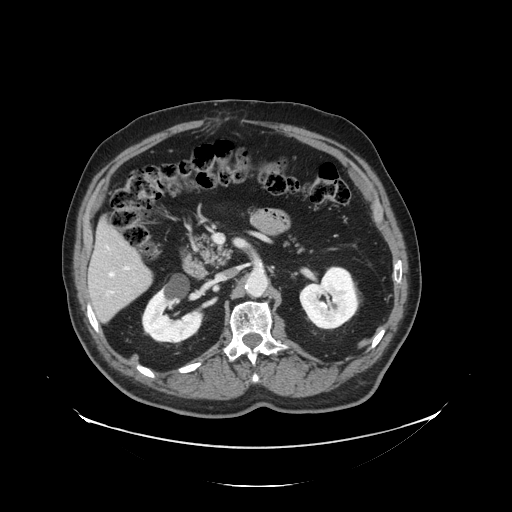

CT scan slice
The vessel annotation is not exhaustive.
4 hepatic vessel regions appear at [110,273,113,276], [107,291,113,294], [107,246,108,248], [125,267,129,270].